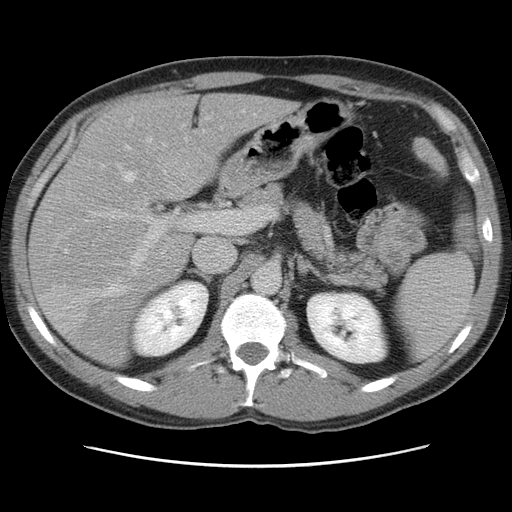

CT image | Abdomen

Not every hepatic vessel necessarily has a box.
Principal 15 of 18 hepatic vessel regions at (134,270,136,274), (140,217,148,221), (126,146,130,149), (164,171,166,173), (136,202,138,208), (90,210,127,219), (116,163,135,182), (205,117,211,119), (101,207,107,210), (93,290,99,300), (147,138,151,141), (65,250,68,253), (131,257,145,266), (103,278,125,296), (254,114,256,116).
Liver tumor at (43,284,96,332), (102,113,135,131).